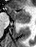
MRI slice | Hippocampus

anterior_hippocampus:
  - region(8, 6, 30, 19)
posterior_hippocampus:
  - region(17, 20, 29, 23)